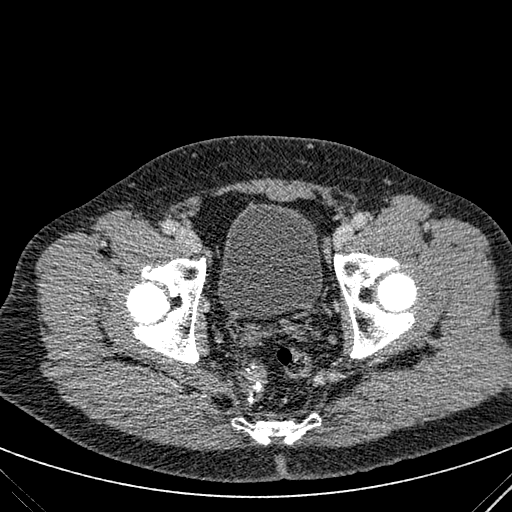
Computed tomography; Pelvis
• urinary bladder: 217:201:323:316